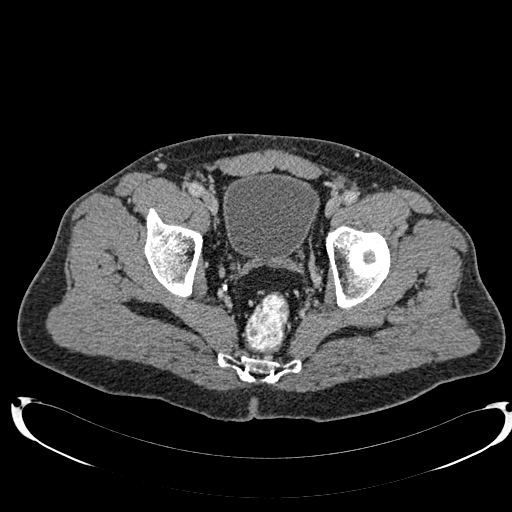

CT | Lower abdomen
urinary_bladder:
  - l=223, t=172, r=319, b=266